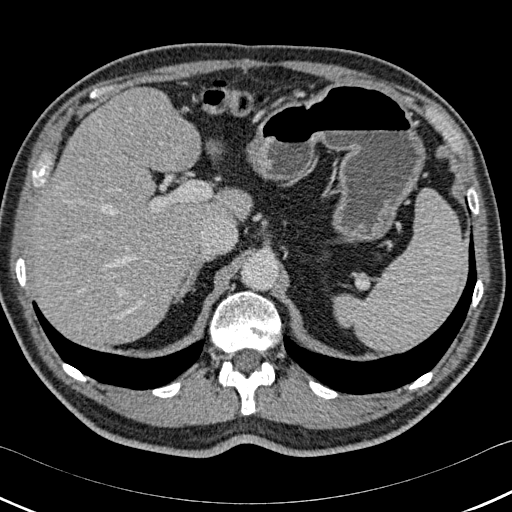

Liver; CT
10 bone regions are bounded by box=[409, 372, 432, 389]; box=[62, 363, 86, 381]; box=[32, 165, 46, 186]; box=[472, 280, 483, 306]; box=[219, 362, 274, 414]; box=[467, 188, 478, 214]; box=[14, 258, 25, 286]; box=[152, 383, 180, 397]; box=[309, 381, 337, 398]; box=[210, 292, 280, 353]. 2 lung regions are bounded by box=[283, 225, 476, 394]; box=[32, 301, 208, 390]. The liver appears at box=[34, 86, 252, 344].